CT scan slice. Image size 512x512. 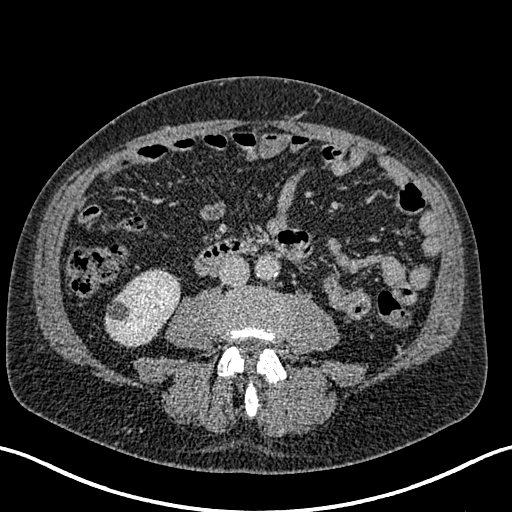

Segmented structures:
- kidney: box=[105, 271, 179, 345]